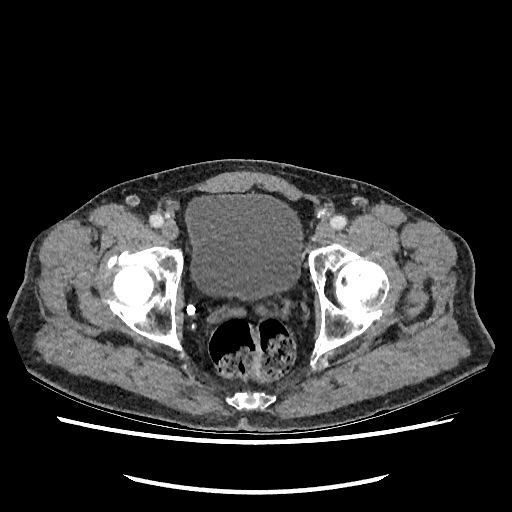 CT image | Pelvis | 512x512 px
Urinary bladder at (left=185, top=193, right=302, bottom=299).